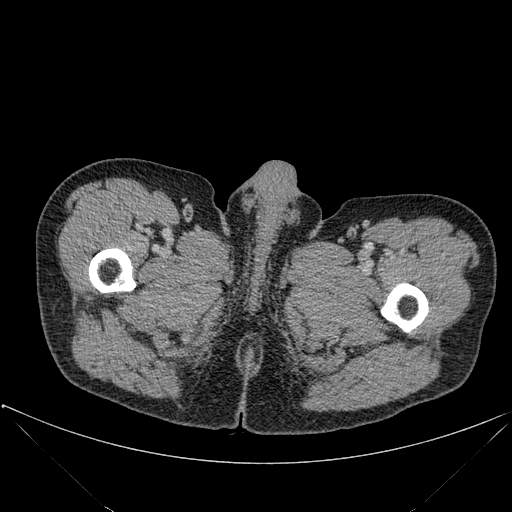
512x512, CT slice
Bone: bounding box 89:248:135:292, 381:283:428:331.